Slice 17 of 41, Liver, Computed tomography

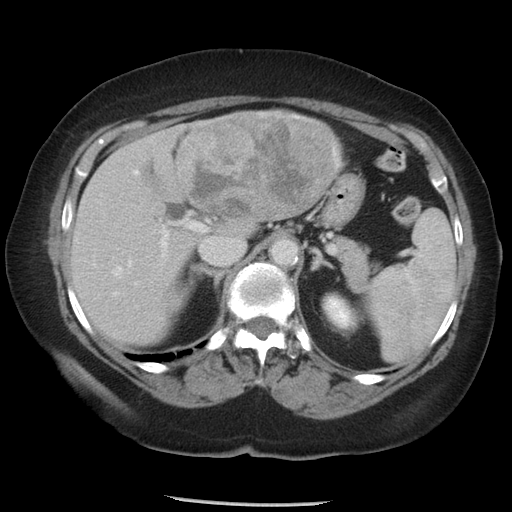

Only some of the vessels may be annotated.
liver tumor: x1=187 y1=112 x2=337 y2=219 | hepatic vessel: x1=159 y1=225 x2=169 y2=257, x1=149 y1=139 x2=152 y2=141, x1=133 y1=170 x2=138 y2=173, x1=134 y1=281 x2=138 y2=284, x1=179 y1=212 x2=210 y2=233, x1=127 y1=259 x2=131 y2=266, x1=75 y1=238 x2=78 y2=242, x1=112 y1=265 x2=121 y2=277, x1=207 y1=220 x2=209 y2=222, x1=113 y1=291 x2=117 y2=295